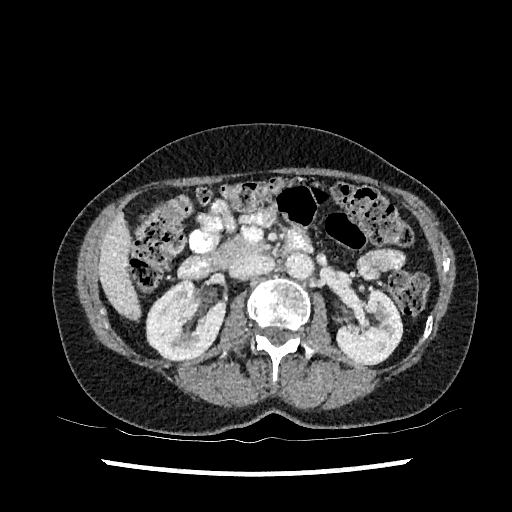

Image size 512x512; CT scan slice

{"kidney": ["x1=337, y1=291, x2=402, y2=364", "x1=147, y1=281, x2=224, y2=360"], "liver": ["x1=99, y1=215, x2=138, y2=317"]}